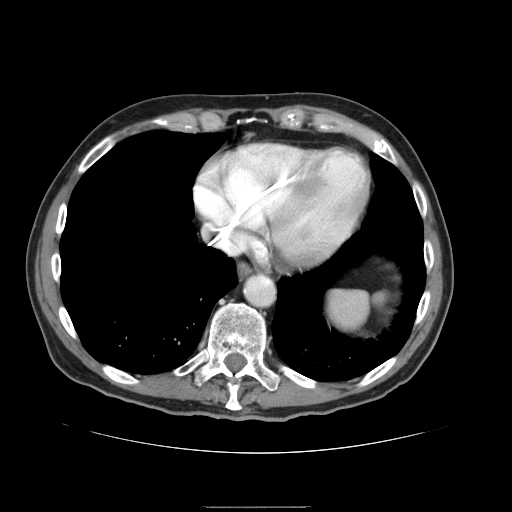

CT slice
spleen:
  - box=[324, 291, 375, 331]